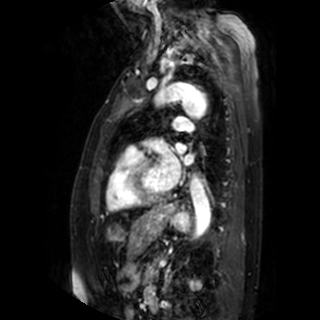

Cardiac | 320x320 px | Magnetic resonance

3 left atrium regions are bounded by {"x1": 184, "y1": 155, "x2": 192, "y2": 164}, {"x1": 176, "y1": 143, "x2": 185, "y2": 153}, {"x1": 160, "y1": 152, "x2": 180, "y2": 186}.